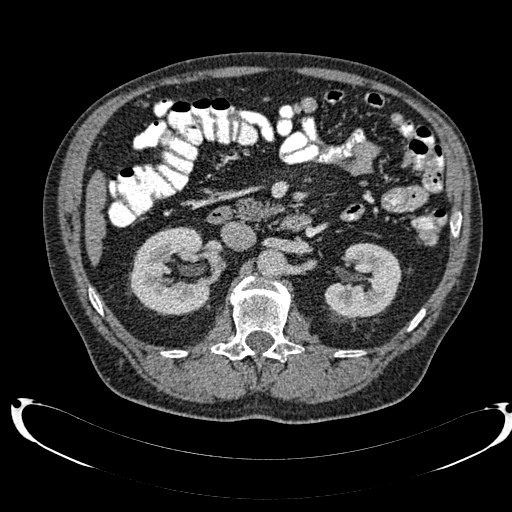

Computed tomography
2 kidney regions are located at left=325, top=243, right=401, bottom=318; left=130, top=227, right=225, bottom=314. The liver lies within left=84, top=170, right=104, bottom=263.